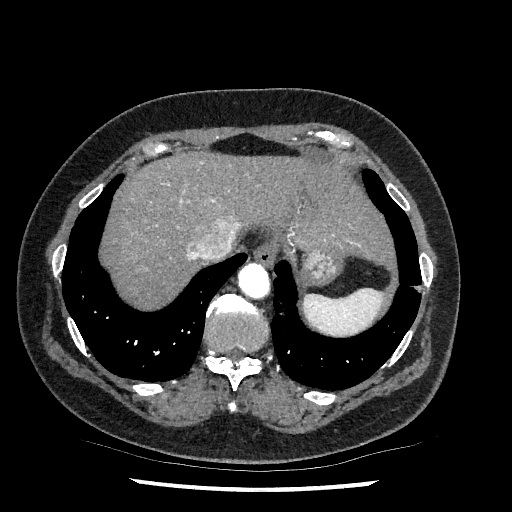 CT scan slice

{"liver": ["bbox=[105, 152, 392, 307]"]}